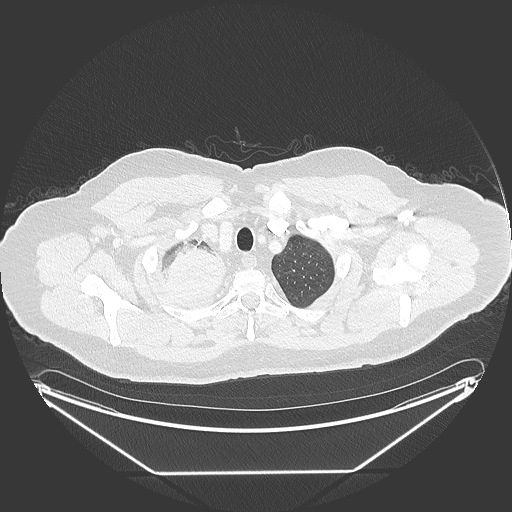
Chest. CT.

Annotated regions:
- lung tumor: 162:238:224:300